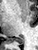 MR
<segmentation>
  <posterior_hippocampus>l=13, t=39, r=23, b=44</posterior_hippocampus>
</segmentation>